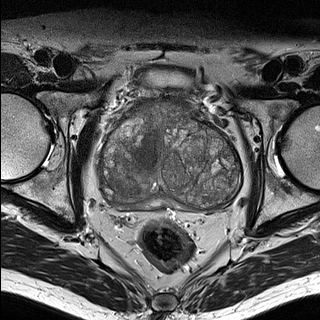
T2-weighted MR image.
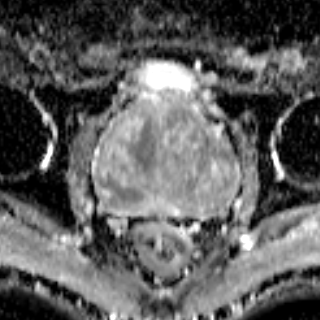
ADC MR image.
Prostate
prostate peripheral zone: region(113, 197, 202, 211) | prostate transition zone: region(100, 101, 239, 210)